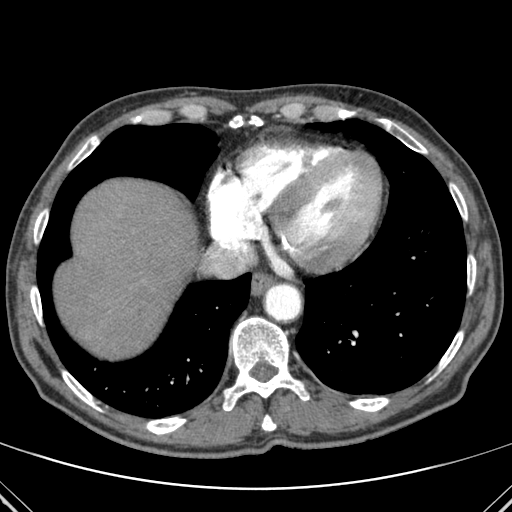 CT, Abdomen

liver:
  - region(54, 178, 198, 360)
lung:
  - region(37, 124, 250, 417)
  - region(295, 119, 466, 393)
bone:
  - region(338, 110, 354, 118)
  - region(34, 210, 48, 243)
  - region(450, 183, 467, 219)
  - region(438, 331, 463, 371)
  - region(146, 417, 185, 434)
  - region(379, 119, 427, 153)
  - region(349, 397, 388, 411)
  - region(62, 371, 101, 411)
  - region(30, 286, 41, 323)
  - region(467, 256, 476, 290)
  - region(249, 116, 262, 125)
  - region(223, 317, 309, 410)
  - region(262, 415, 275, 430)
  - region(69, 137, 98, 168)
  - region(229, 115, 244, 127)